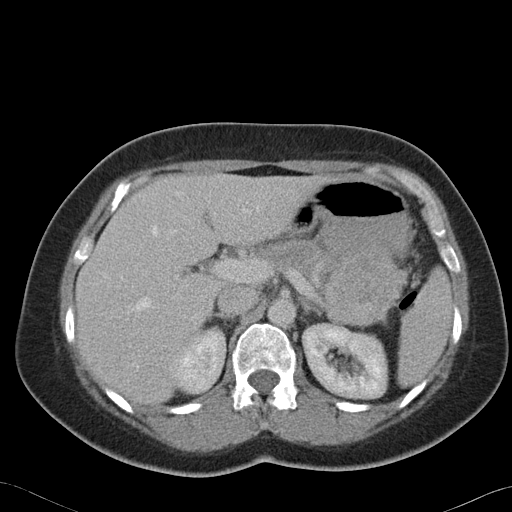
Abdomen, CT scan slice
Pancreatic tumor — (left=325, top=243, right=398, bottom=324).
Pancreas — (left=258, top=240, right=345, bottom=308), (left=395, top=260, right=402, bottom=299).